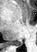
Magnetic resonance
posterior hippocampus: <box>10,39,20,44</box>